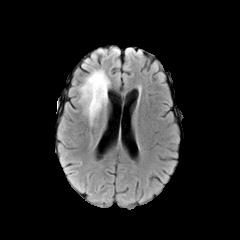
FLAIR MR.
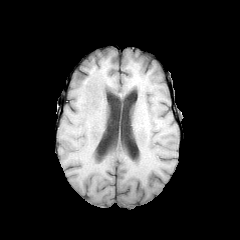
T1-weighted MR image.
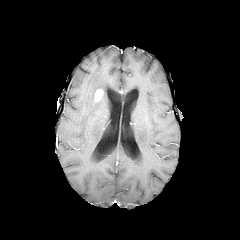
Post-contrast T1-weighted MR image.
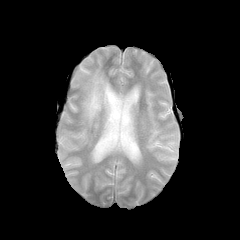
T2-weighted magnetic resonance of the same slice.
Brain
edema:
  - rect(78, 67, 110, 125)
enhancing_tumor:
  - rect(94, 89, 103, 101)